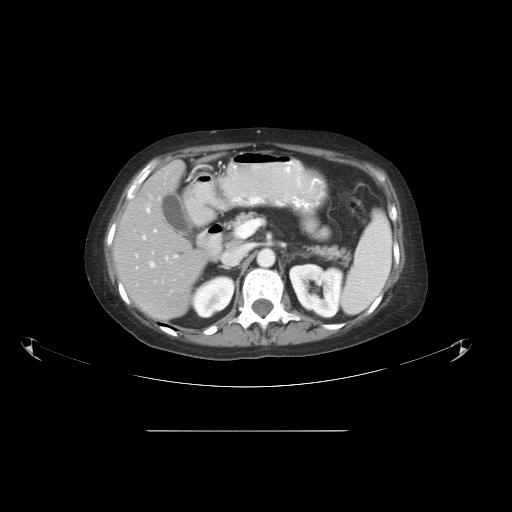
Computed tomography | Liver
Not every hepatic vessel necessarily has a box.
- hepatic vessel: [154,229,156,231], [173,254,177,257], [150,262,154,267], [146,207,150,212], [135,267,137,268], [135,254,137,256], [165,257,167,259], [143,236,145,239], [158,197,160,199]